FLAIR magnetic resonance.
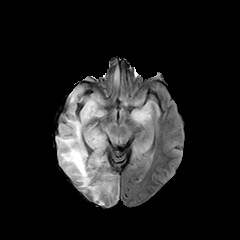
T1-weighted MRI.
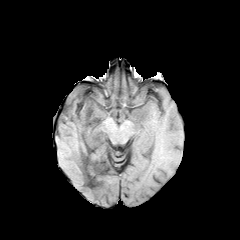
Post-contrast T1-weighted MR image.
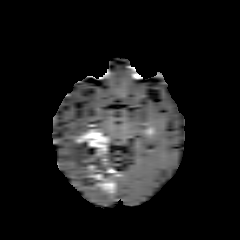
T2-weighted MRI.
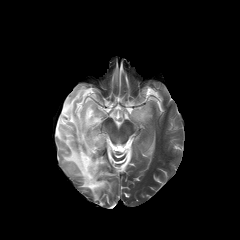
<segmentation>
  <edema>bbox=[56, 86, 104, 204]; bbox=[130, 104, 150, 123]</edema>
  <non-enhancing_tumor_core>bbox=[89, 176, 101, 187]; bbox=[80, 128, 99, 135]; bbox=[86, 144, 116, 193]</non-enhancing_tumor_core>
  <enhancing_tumor>bbox=[90, 168, 111, 191]; bbox=[77, 130, 107, 165]</enhancing_tumor>
</segmentation>